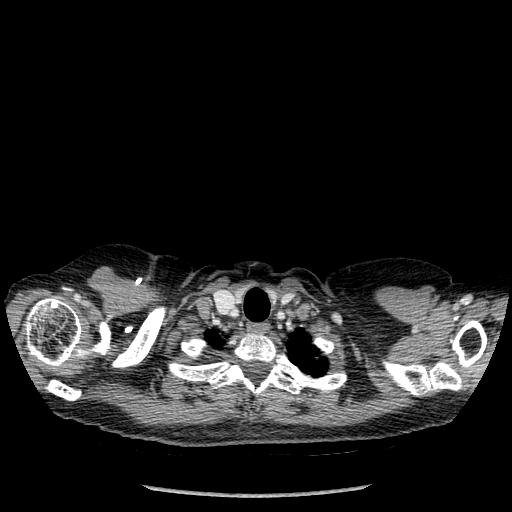

Thorax; CT
{
  "bone": [
    "<bbox>383, 361, 462, 395</bbox>",
    "<bbox>25, 297, 110, 367</bbox>",
    "<bbox>169, 332, 346, 394</bbox>",
    "<bbox>112, 307, 165, 367</bbox>",
    "<bbox>451, 320, 486, 371</bbox>",
    "<bbox>181, 338, 206, 358</bbox>",
    "<bbox>45, 380, 80, 400</bbox>",
    "<bbox>314, 337, 334, 353</bbox>"
  ],
  "lung": [
    "<bbox>244, 288, 269, 321</bbox>",
    "<bbox>287, 328, 327, 376</bbox>",
    "<bbox>205, 329, 223, 348</bbox>"
  ]
}